FLAIR magnetic resonance.
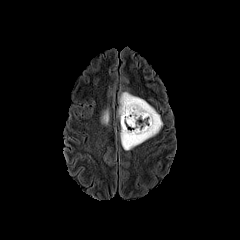
T1-weighted MR.
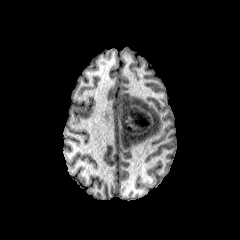
Post-contrast T1-weighted MR image.
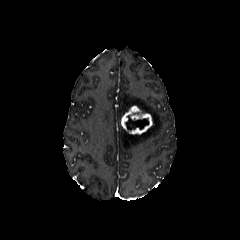
T2-weighted MR image.
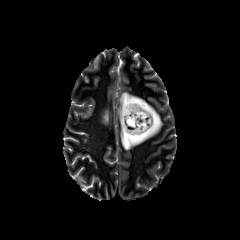
Brain.
Annotated regions:
* non-enhancing tumor core: bbox(125, 115, 148, 130)
* enhancing tumor: bbox(121, 105, 154, 135)
* edema: bbox(101, 109, 108, 124); bbox(118, 92, 162, 150)